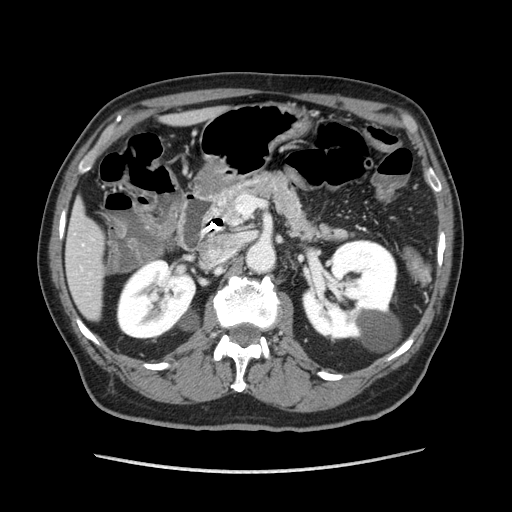

Computed tomography
Findings:
- pancreas: rect(224, 172, 345, 241)